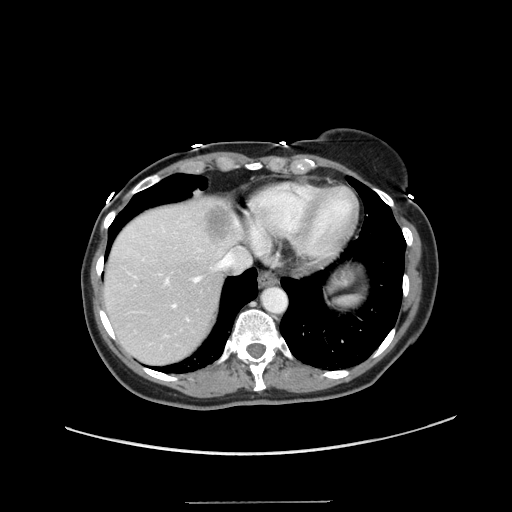 512x512, CT scan slice

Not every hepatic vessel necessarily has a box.
Hepatic vessel: bounding box {"x1": 173, "y1": 304, "x2": 175, "y2": 306}, {"x1": 194, "y1": 277, "x2": 199, "y2": 280}, {"x1": 210, "y1": 246, "x2": 249, "y2": 271}, {"x1": 165, "y1": 278, "x2": 168, "y2": 283}.
Liver tumor: bounding box {"x1": 201, "y1": 202, "x2": 237, "y2": 246}.